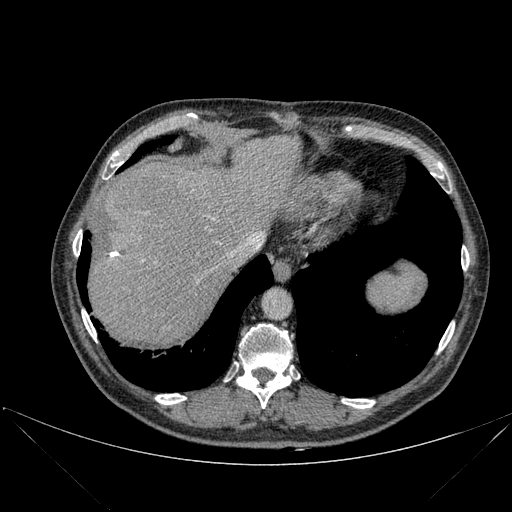 CT
The liver is at (left=88, top=136, right=300, bottom=347). 8 bone regions are located at (left=461, top=246, right=469, bottom=270), (left=155, top=393, right=186, bottom=404), (left=73, top=230, right=81, bottom=256), (left=109, top=152, right=123, bottom=170), (left=438, top=325, right=454, bottom=352), (left=237, top=324, right=292, bottom=408), (left=342, top=399, right=374, bottom=408), (left=82, top=310, right=96, bottom=341). 4 lung regions are located at (left=99, top=255, right=273, bottom=391), (left=118, top=136, right=175, bottom=172), (left=77, top=231, right=90, bottom=308), (left=291, top=156, right=462, bottom=396).